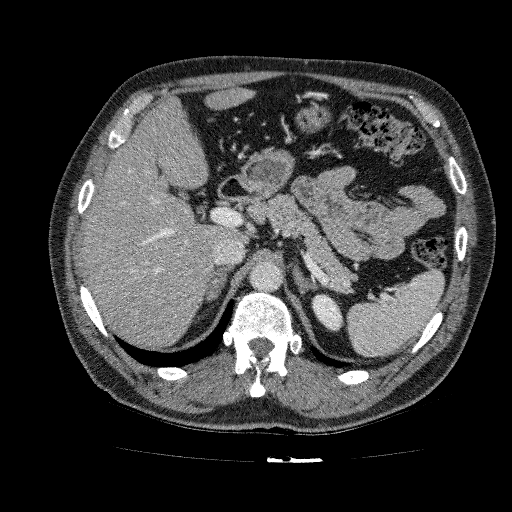 Computed tomography, 512x512 px
Annotated regions:
• liver: [x1=205, y1=87, x2=255, y2=110], [x1=81, y1=96, x2=248, y2=347]
• kidney: [x1=312, y1=295, x2=341, y2=329]